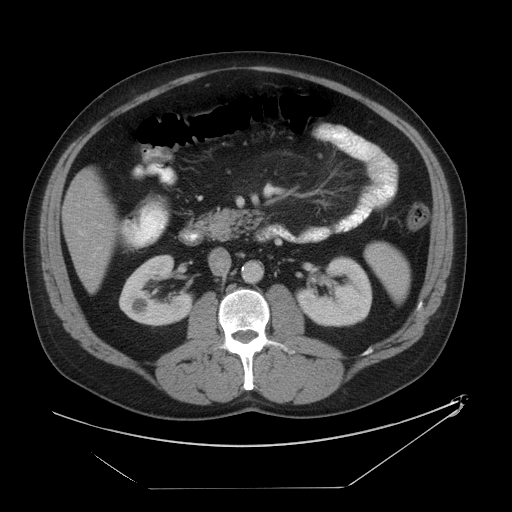 512x512, CT
The spleen lies within left=367, top=243, right=409, bottom=303.